Image width 370 mm; Slice index 16; Abdomen; Computed tomography
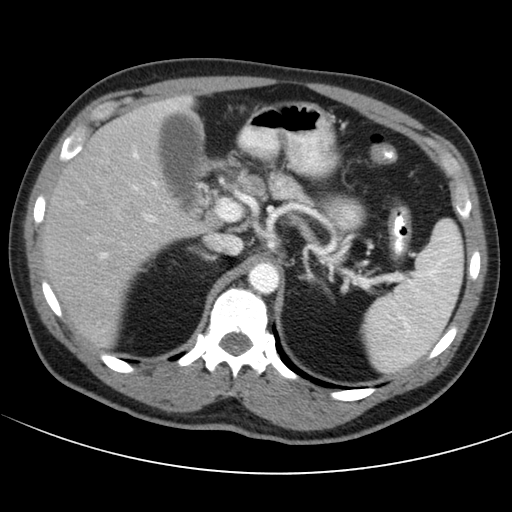

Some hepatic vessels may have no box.
Hepatic vessel at bbox(100, 253, 105, 257); bbox(133, 151, 136, 156); bbox(145, 215, 154, 220).